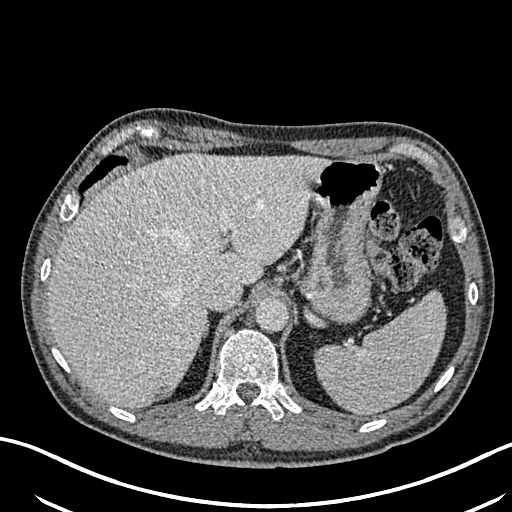 Abdomen; Computed tomography; Image size 512x512

Annotated regions:
• liver lesion: 138, 176, 146, 187; 151, 383, 172, 401
• liver: 48, 153, 329, 408